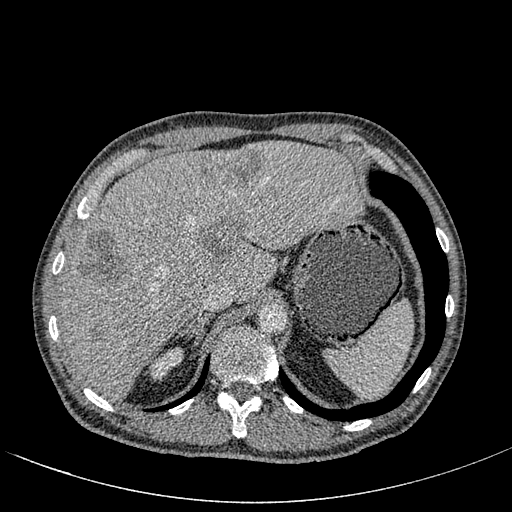

Computed tomography
4 hepatic lesion regions are located at bbox=[203, 149, 263, 186]; bbox=[199, 219, 242, 263]; bbox=[92, 323, 104, 337]; bbox=[80, 230, 129, 287]. The kidney lies within bbox=[149, 347, 183, 379]. The liver appears at bbox=[60, 140, 364, 399].